Slice 62 of 95, CT scan slice

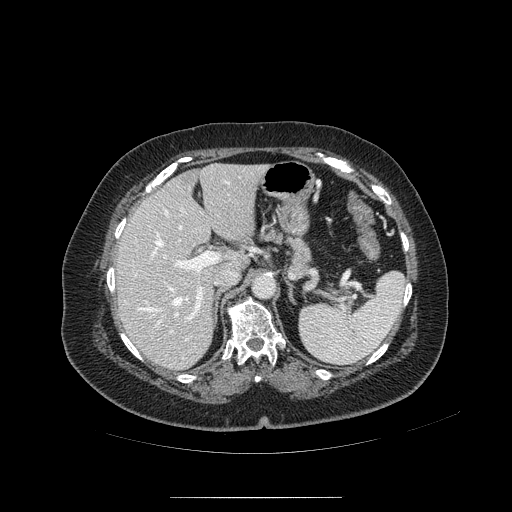 <segmentation>
  <pancreas>l=256, t=222, r=314, b=276</pancreas>
  <pancreatic_tumor>l=296, t=250, r=309, b=265</pancreatic_tumor>
</segmentation>